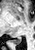 Magnetic resonance.
Posterior hippocampus at region(15, 38, 21, 44).